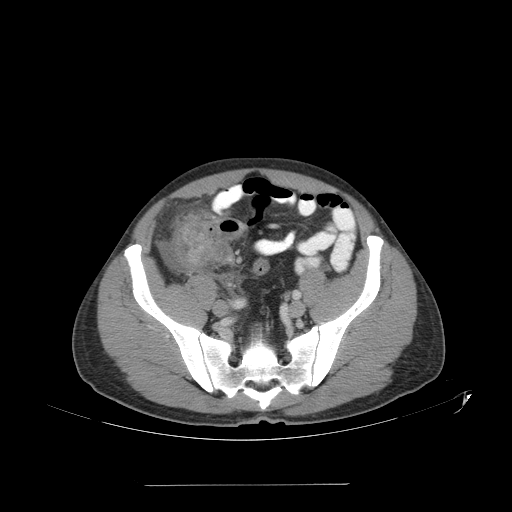 CT. Image size 512x512. Annotated regions:
- colon tumor: (170,216,222,267)